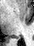 Hippocampus; MR image

- posterior hippocampus: bbox=[16, 37, 20, 38]